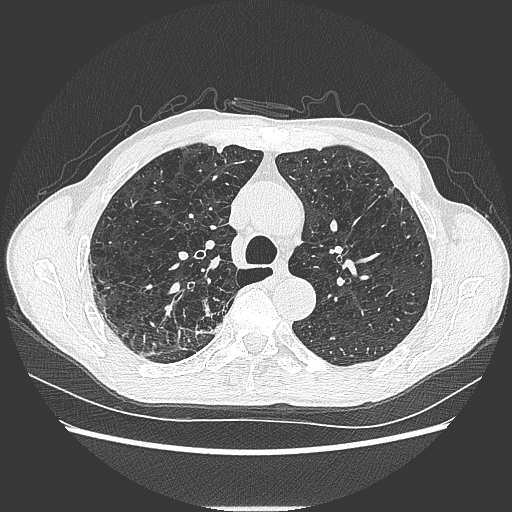 CT

2 lung tumor regions are bounded by x1=201 y1=299 x2=212 y2=318, x1=198 y1=322 x2=222 y2=333.